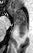

Magnetic resonance, Hippocampus
Anterior hippocampus — box(8, 7, 26, 20).
Posterior hippocampus — box(16, 20, 26, 37).